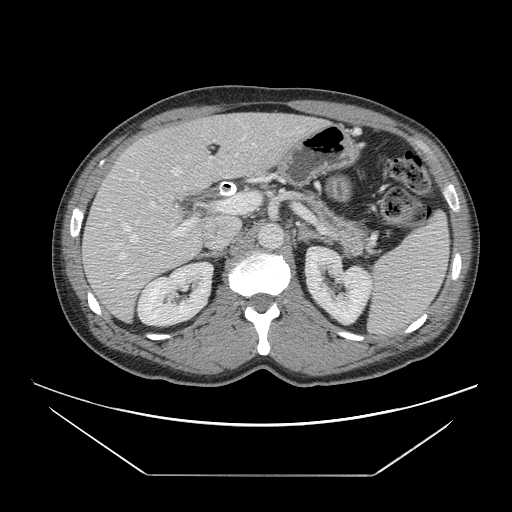 CT scan slice
Segmented structures:
- pancreas: <box>305,196,364,253</box>